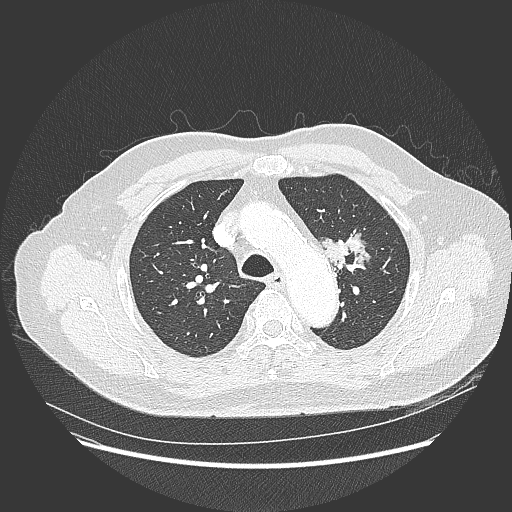
Computed tomography; Lung

• lung tumor: (x1=319, y1=228, x2=371, y2=275)